FLAIR magnetic resonance.
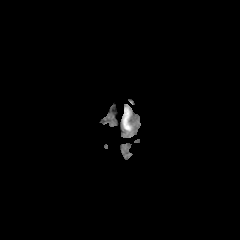
T1-weighted MR.
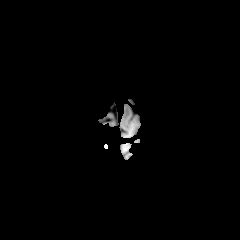
Post-contrast T1-weighted MR.
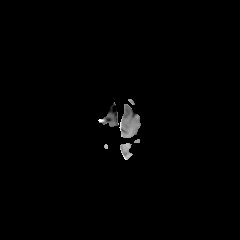
T2-weighted MRI.
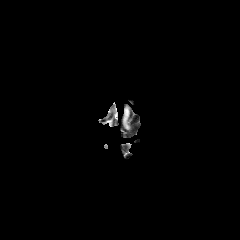
Brain. 240x240 px.
Edema: bounding box 123:108:130:129.